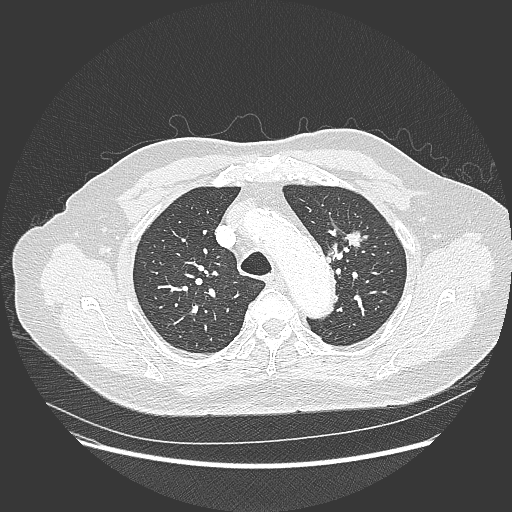
512x512, Computed tomography
lung tumor: [341, 229, 369, 250], [326, 243, 339, 263]